Image size 240x240 | Head | Slice 106 of 155 | Field of view 240 mm wide, 1.00 mm slice spacing
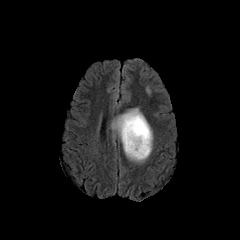
FLAIR MR.
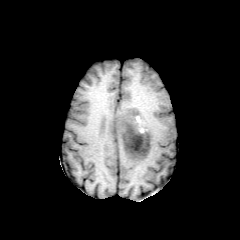
Same slice, T1-weighted MRI.
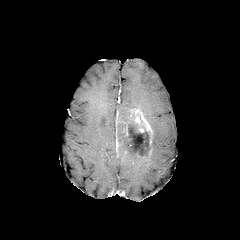
Post-contrast T1-weighted MR image of the same slice.
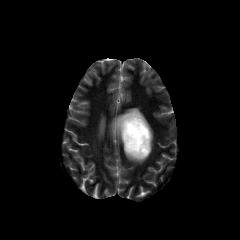
T2-weighted magnetic resonance.
Segmented structures:
* edema: (110, 109, 153, 163)
* non-enhancing tumor core: (122, 122, 150, 157)
* enhancing tumor: (122, 109, 151, 138)